Computed tomography | Slice 33 of 81
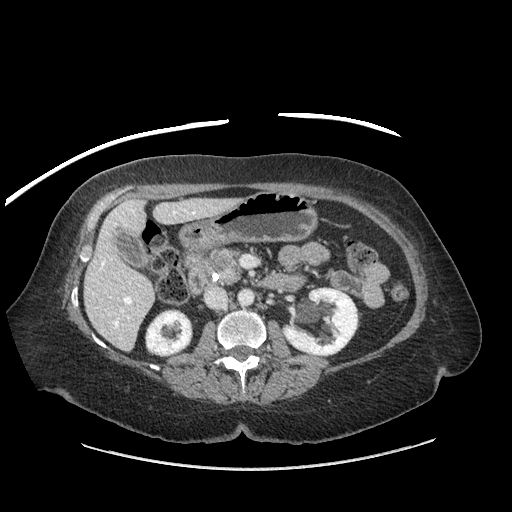
{"pancreas": ["x1=188, y1=249, x2=241, y2=285"], "pancreatic_tumor": ["x1=210, y1=254, x2=232, y2=272"]}